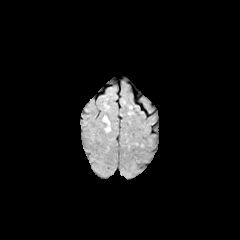
FLAIR magnetic resonance.
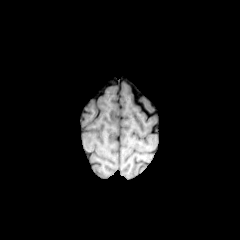
T1-weighted magnetic resonance.
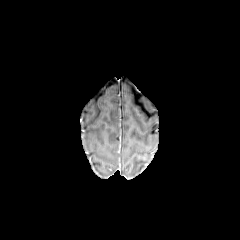
Same slice, post-contrast T1-weighted MRI.
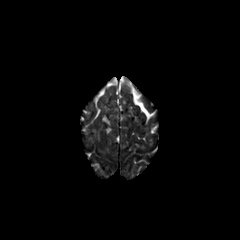
Same slice, T2-weighted MR.
Image size 240x240
Edema = x1=102 y1=115 x2=110 y2=131.